CT scan slice, Abdomen
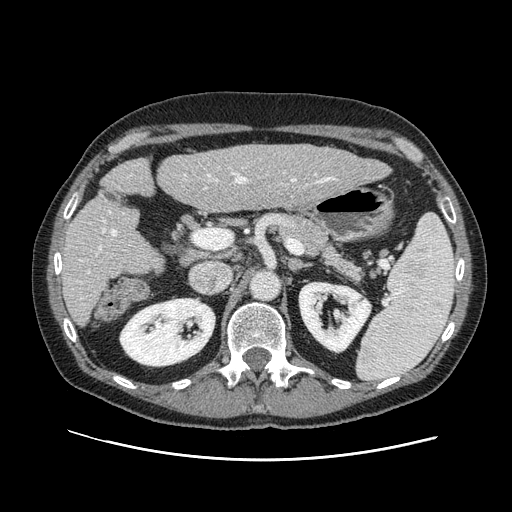
Findings:
- pancreas: bbox=[284, 216, 360, 280]